Image size 512x512 | CT scan slice 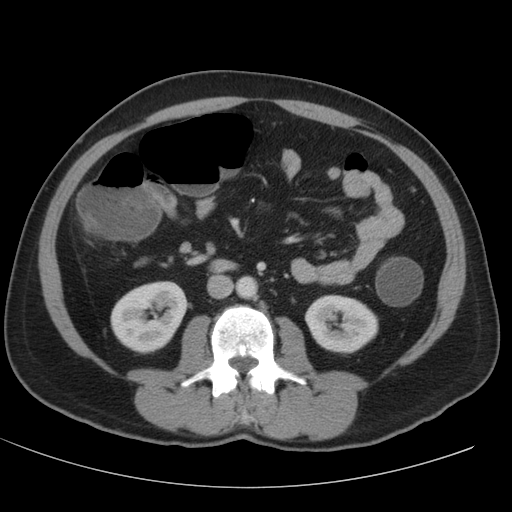
Annotated regions:
* kidney: left=111, top=282, right=186, bottom=352; left=306, top=295, right=377, bottom=352